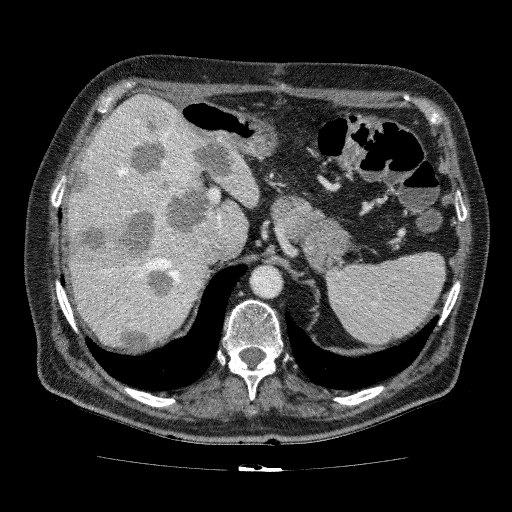
CT
- focal liver lesion: 69 149 92 194, 125 138 169 177, 145 270 177 299, 190 136 239 179, 163 180 213 236, 115 315 154 351, 67 207 157 269, 157 178 172 192, 140 113 161 133
- liver: 66 93 259 351